FLAIR MRI.
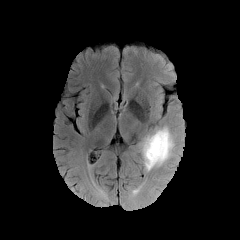
T1-weighted magnetic resonance.
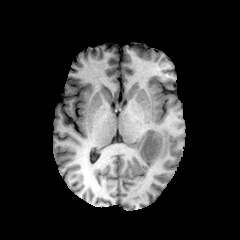
Post-contrast T1-weighted magnetic resonance.
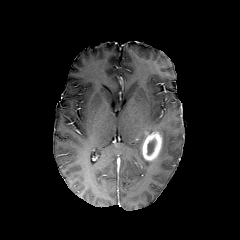
T2-weighted magnetic resonance.
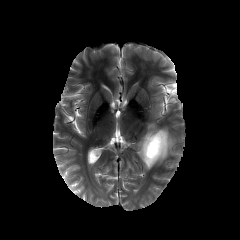
Enhancing tumor — [142,132,161,160].
Non-enhancing tumor core — [147,139,156,155].
Edema — [140,126,175,173].